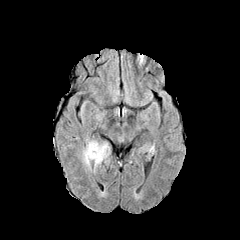
FLAIR MR.
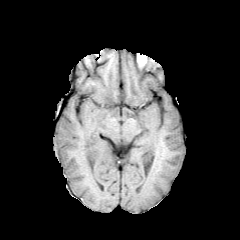
T1-weighted magnetic resonance of the same slice.
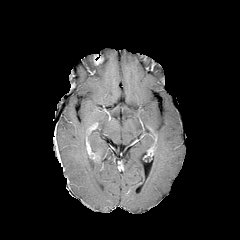
Post-contrast T1-weighted MR of the same slice.
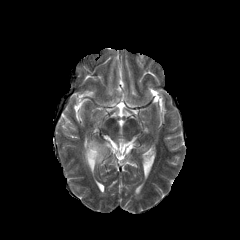
Same slice, T2-weighted MRI.
Brain.
{
  "edema": [
    "box(79, 139, 110, 174)"
  ]
}